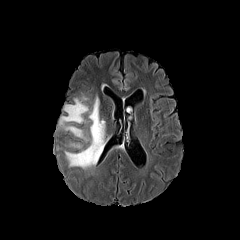
FLAIR MR image.
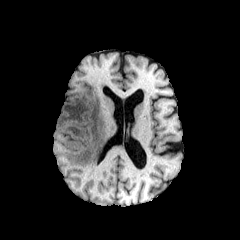
T1-weighted MR image.
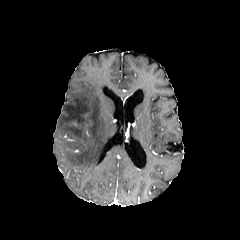
Post-contrast T1-weighted MRI.
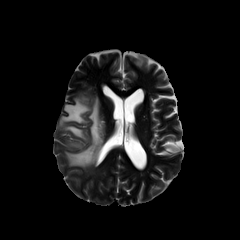
T2-weighted MR image.
Head. 240x240 px.
Edema: bounding box x1=65 y1=126 x2=88 y2=141, x1=65 y1=97 x2=106 y2=169, x1=59 y1=95 x2=89 y2=125.